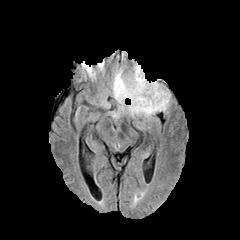
FLAIR MR.
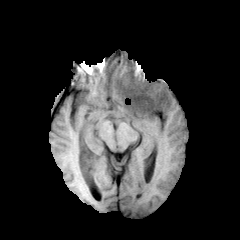
Same slice, T1-weighted MR.
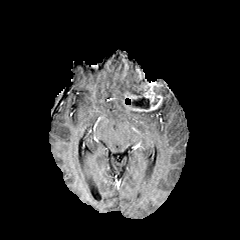
Same slice, post-contrast T1-weighted MR image.
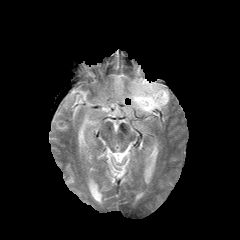
T2-weighted MR image.
240x240 | Brain
• enhancing tumor: (x1=124, y1=80, x2=168, y2=111)
• non-enhancing tumor core: (x1=134, y1=78, x2=145, y2=86), (x1=130, y1=97, x2=150, y2=109)
• edema: (x1=154, y1=85, x2=170, y2=111), (x1=138, y1=111, x2=154, y2=117), (x1=112, y1=66, x2=137, y2=102)